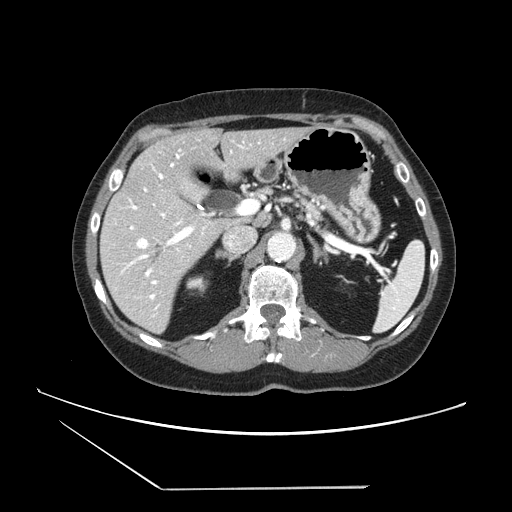
CT slice. 512x512.

pancreas: l=302, t=200, r=322, b=219